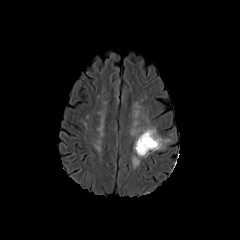
FLAIR magnetic resonance.
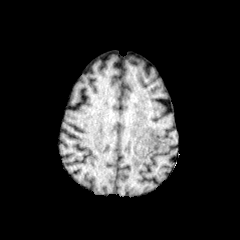
T1-weighted magnetic resonance of the same slice.
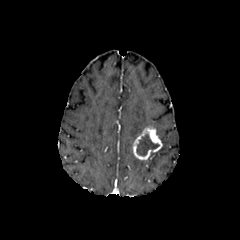
Post-contrast T1-weighted MR of the same slice.
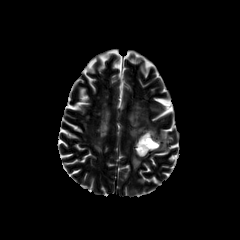
T2-weighted MRI.
Head; 240x240
The enhancing tumor is located at [x1=133, y1=124, x2=162, y2=160]. The non-enhancing tumor core is bounded by [x1=136, y1=134, x2=160, y2=156]. 4 edema regions appear at [x1=131, y1=154, x2=141, y2=170], [x1=130, y1=126, x2=145, y2=137], [x1=132, y1=102, x2=149, y2=125], [x1=159, y1=138, x2=171, y2=150].